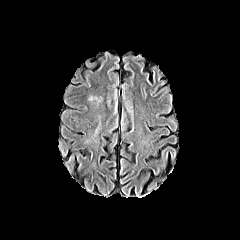
FLAIR MRI.
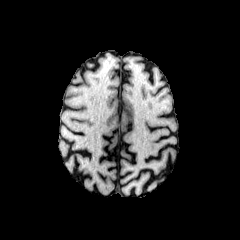
T1-weighted MRI.
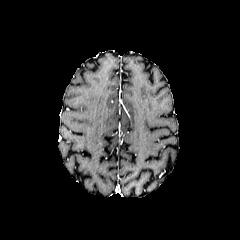
Post-contrast T1-weighted MR.
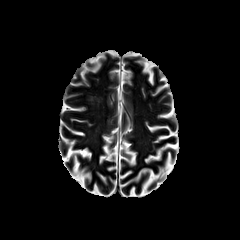
T2-weighted magnetic resonance.
Brain
edema:
  - 88, 96, 100, 101